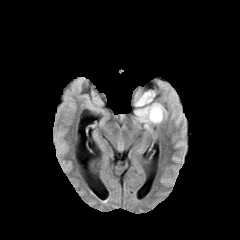
FLAIR magnetic resonance.
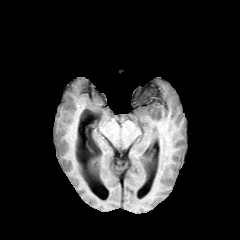
T1-weighted magnetic resonance of the same slice.
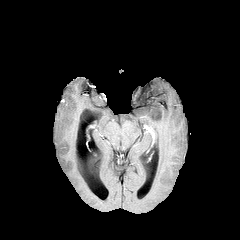
Post-contrast T1-weighted magnetic resonance of the same slice.
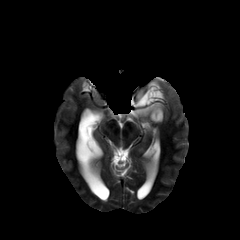
T2-weighted magnetic resonance of the same slice.
Brain
{"non-enhancing_tumor_core": ["region(151, 108, 160, 118)", "region(136, 86, 158, 107)"], "edema": ["region(133, 100, 165, 124)"]}